Lower abdomen | CT image | Image size 512x512

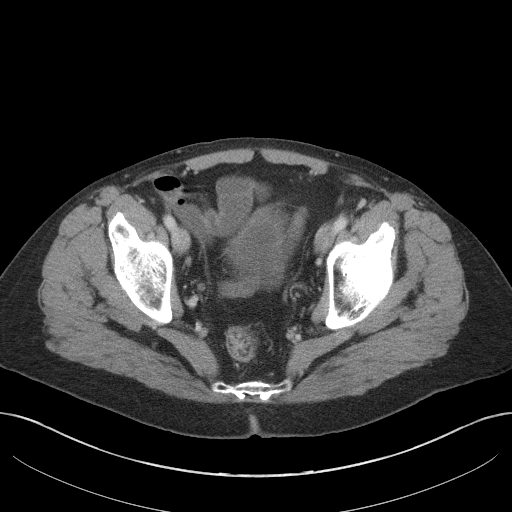 Urinary bladder: (x1=221, y1=203, x2=296, y2=292).